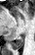
Medial temporal lobe. MR. <segmentation>
  <posterior_hippocampus>l=11, t=35, r=23, b=49</posterior_hippocampus>
</segmentation>